CT scan slice; Slice 17 of 30 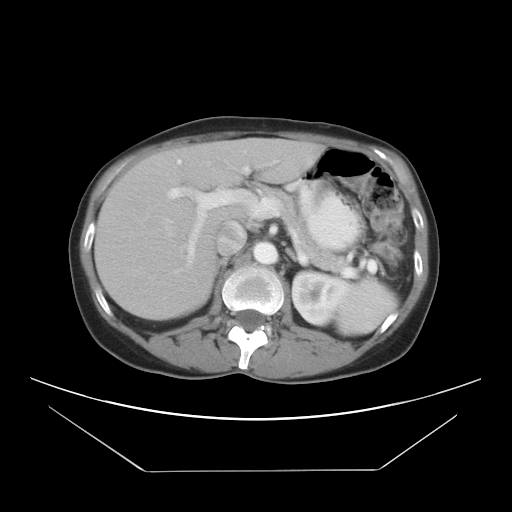

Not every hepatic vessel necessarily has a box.
{"partial": true, "hepatic_vessel": {"n_total": 16, "boxes": ["region(197, 231, 199, 234)", "region(228, 221, 237, 225)", "region(174, 161, 178, 166)", "region(199, 215, 203, 218)", "region(167, 188, 172, 193)", "region(186, 251, 193, 266)", "region(227, 163, 248, 172)", "region(189, 229, 192, 240)", "region(163, 217, 171, 235)", "region(234, 175, 236, 178)", "region(180, 245, 187, 249)", "region(167, 189, 178, 199)", "region(243, 150, 245, 153)", "region(173, 269, 179, 272)", "region(188, 187, 199, 193)"]}}